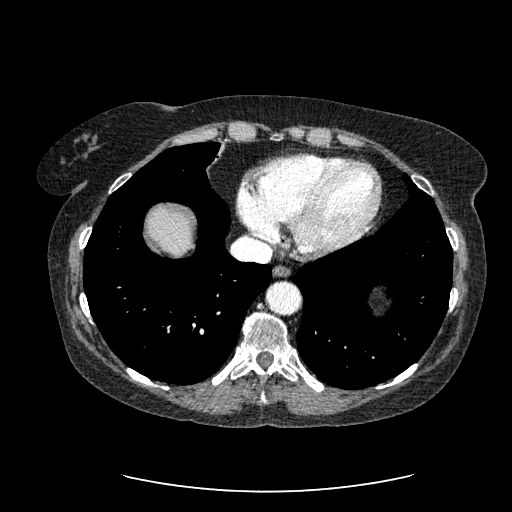
CT scan slice
Segmented structures:
• liver: {"x1": 147, "y1": 207, "x2": 192, "y2": 256}